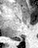 38x48 | MR image
Annotated regions:
* posterior hippocampus: {"x1": 15, "y1": 39, "x2": 22, "y2": 40}